Image width 240 mm; Brain
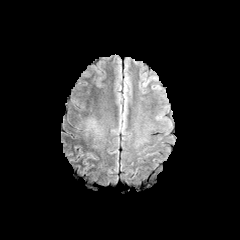
FLAIR magnetic resonance.
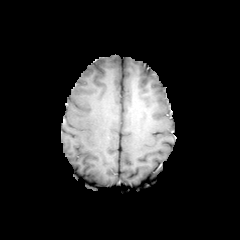
T1-weighted MR.
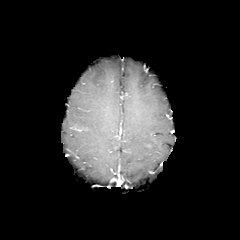
Post-contrast T1-weighted MRI.
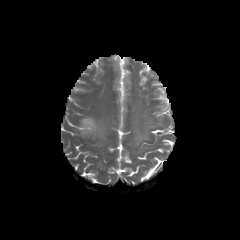
Same slice, T2-weighted MR image.
Annotated regions:
- edema: 76:117:99:136